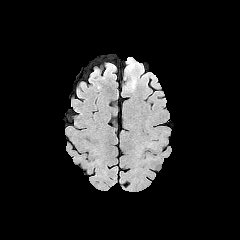
FLAIR MRI.
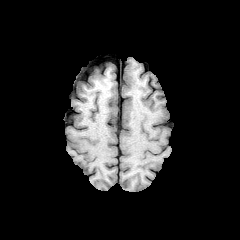
Same slice, T1-weighted MRI.
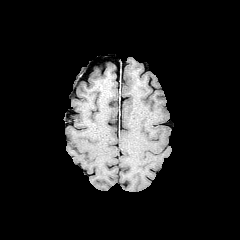
Same slice, post-contrast T1-weighted magnetic resonance.
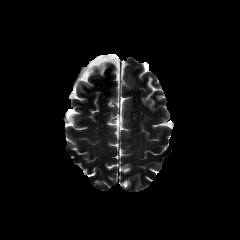
T2-weighted MR of the same slice.
Image size 240x240; Head
The edema is bounded by 126 72 137 89.